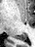 MR.

The posterior hippocampus lies within 16,34,26,40.